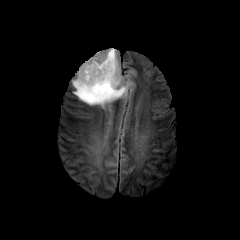
FLAIR MR image.
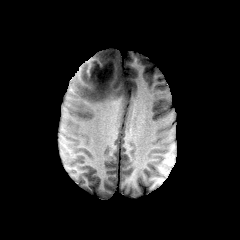
T1-weighted MR image.
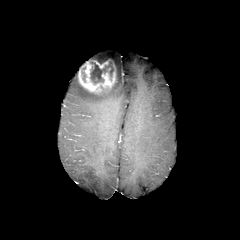
Post-contrast T1-weighted MR.
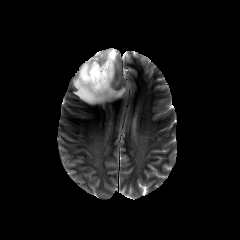
T2-weighted MR of the same slice.
240x240 | Head
Enhancing tumor at 78, 62, 115, 93.
Edema at 72, 48, 129, 107.
Non-enhancing tumor core at 89, 86, 109, 95; 89, 58, 116, 84; 81, 66, 85, 81.